CT slice.

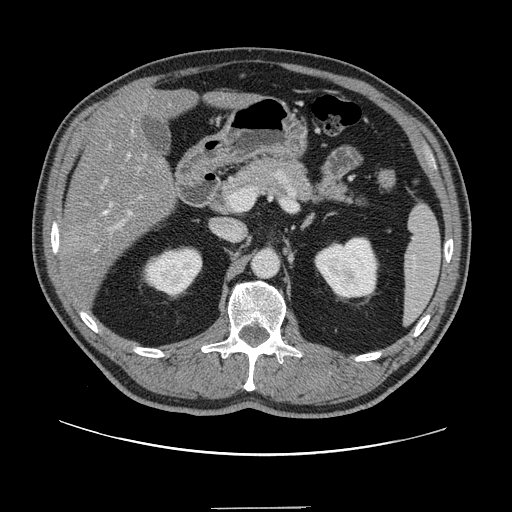
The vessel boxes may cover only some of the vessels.
liver_tumor:
  - rect(63, 225, 106, 258)
hepatic_vessel:
  - rect(101, 180, 107, 189)
  - rect(107, 223, 121, 232)
  - rect(128, 211, 131, 215)
  - rect(103, 211, 108, 214)
  - rect(111, 204, 112, 206)
  - rect(109, 144, 110, 148)
  - rect(132, 132, 133, 133)
  - rect(128, 154, 130, 157)